Head; Slice 38/155; Field of view 240 mm wide, 1.00 mm slice spacing
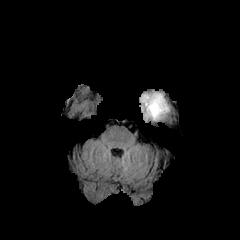
FLAIR MRI.
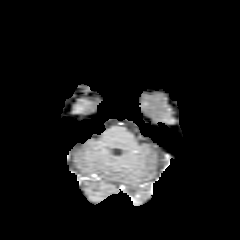
Same slice, T1-weighted magnetic resonance.
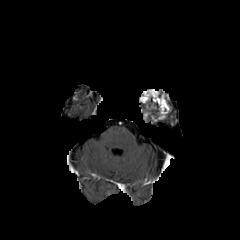
Post-contrast T1-weighted MRI of the same slice.
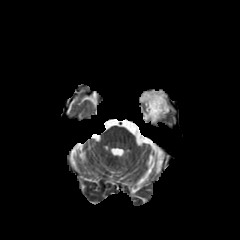
T2-weighted magnetic resonance.
<segmentation>
  <non-enhancing_tumor_core>(146,99,159,116)</non-enhancing_tumor_core>
  <enhancing_tumor>(141,92,170,119)</enhancing_tumor>
</segmentation>